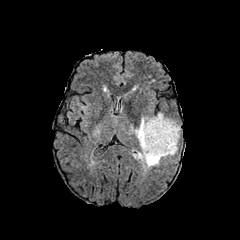
FLAIR MR.
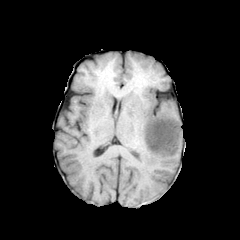
Same slice, T1-weighted magnetic resonance.
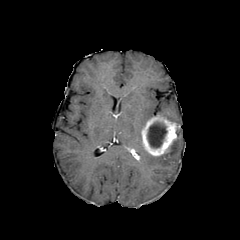
Post-contrast T1-weighted MR.
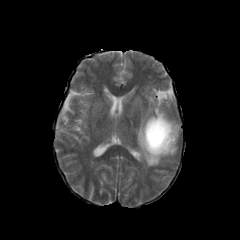
T2-weighted magnetic resonance.
Brain
<segmentation>
  <non-enhancing_tumor_core>(left=148, top=123, right=166, bottom=147)</non-enhancing_tumor_core>
  <enhancing_tumor>(left=140, top=113, right=180, bottom=156)</enhancing_tumor>
  <edema>(left=131, top=113, right=178, bottom=168)</edema>
</segmentation>